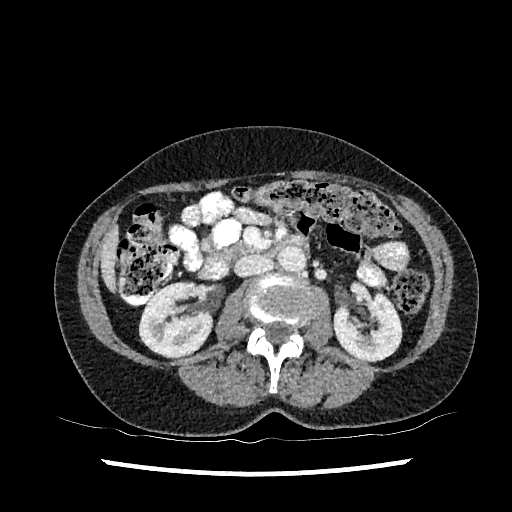
CT. Image size 512x512. Abdomen. Kidney: [334,294,401,360], [140,283,211,356].
Liver: [101,227,117,289].